240x240 px
FLAIR MR image.
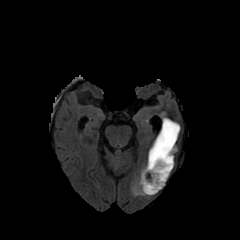
T1-weighted MR.
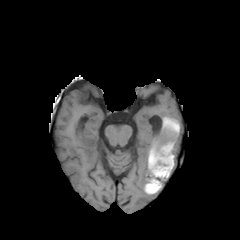
Post-contrast T1-weighted MRI.
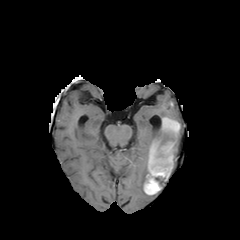
T2-weighted MRI.
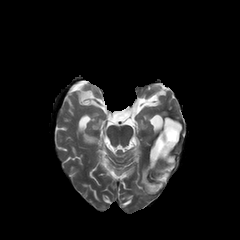
Non-enhancing tumor core: 146:126:178:190.
Edema: 133:164:147:194, 173:130:180:154.
Enhancing tumor: 150:142:173:161, 162:118:179:135, 145:178:159:193, 148:164:165:176.